Image width 373 mm. 512x512. CT. Liver.

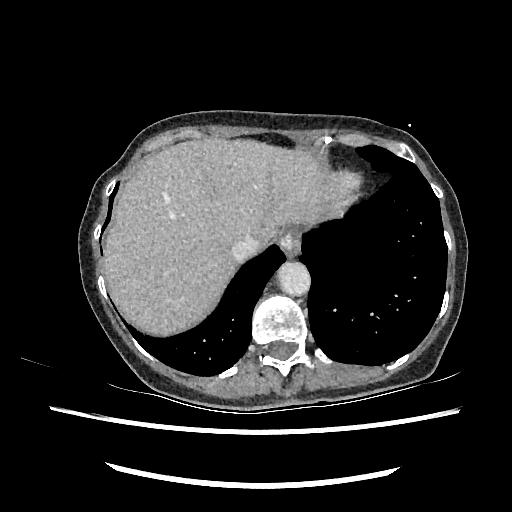

Segmented structures:
• liver: left=106, top=139, right=341, bottom=333